Slice 50/155, Field of view 240x240 mm
FLAIR MR.
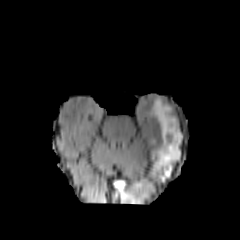
T1-weighted MRI.
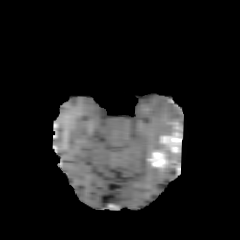
Post-contrast T1-weighted MR image.
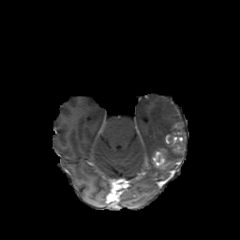
T2-weighted magnetic resonance.
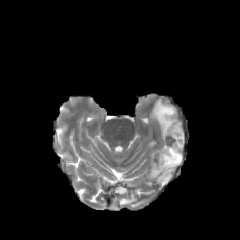
non-enhancing_tumor_core:
  - {"x1": 166, "y1": 125, "x2": 181, "y2": 135}
  - {"x1": 158, "y1": 161, "x2": 172, "y2": 169}
edema:
  - {"x1": 150, "y1": 97, "x2": 183, "y2": 177}
enhancing_tumor:
  - {"x1": 166, "y1": 135, "x2": 184, "y2": 152}
  - {"x1": 152, "y1": 149, "x2": 170, "y2": 166}